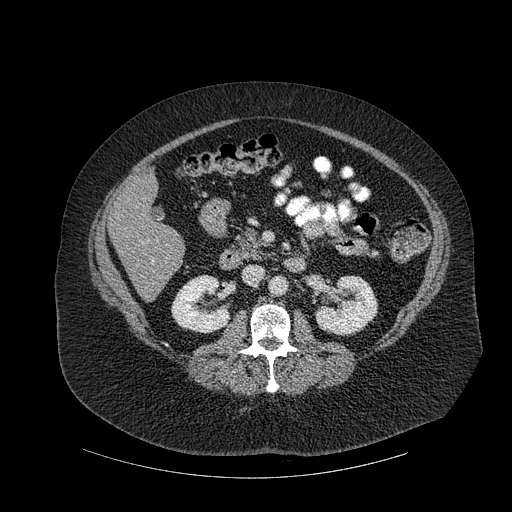
CT scan slice

2 bone regions are bounded by left=240, top=304, right=296, bottom=391; left=356, top=188, right=368, bottom=200. 2 kidney regions appear at left=316, top=276, right=376, bottom=334; left=172, top=275, right=229, bottom=332. The liver is located at left=108, top=172, right=185, bottom=297.